Slice 39 of 155
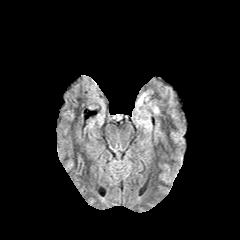
FLAIR MRI.
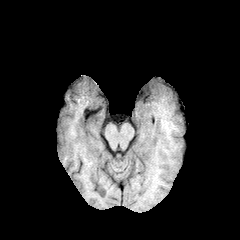
T1-weighted MRI.
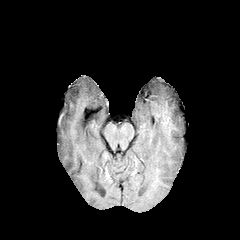
Post-contrast T1-weighted magnetic resonance of the same slice.
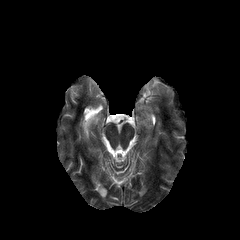
T2-weighted MR.
Findings:
* edema: rect(137, 91, 158, 119)